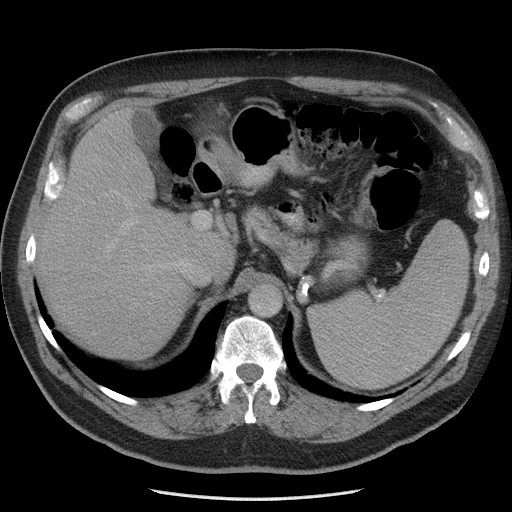
Computed tomography; Liver
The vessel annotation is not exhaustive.
Top 15 of 16 hepatic vessel regions — {"x1": 195, "y1": 213, "x2": 202, "y2": 229}, {"x1": 144, "y1": 230, "x2": 145, "y2": 232}, {"x1": 158, "y1": 221, "x2": 160, "y2": 222}, {"x1": 168, "y1": 256, "x2": 202, "y2": 278}, {"x1": 148, "y1": 266, "x2": 152, "y2": 271}, {"x1": 162, "y1": 243, "x2": 165, "y2": 245}, {"x1": 150, "y1": 293, "x2": 152, "y2": 295}, {"x1": 152, "y1": 240, "x2": 154, "y2": 246}, {"x1": 118, "y1": 231, "x2": 125, "y2": 234}, {"x1": 168, "y1": 253, "x2": 171, "y2": 255}, {"x1": 160, "y1": 265, "x2": 163, "y2": 269}, {"x1": 115, "y1": 191, "x2": 118, "y2": 194}, {"x1": 200, "y1": 275, "x2": 208, "y2": 279}, {"x1": 145, "y1": 273, "x2": 153, "y2": 281}, {"x1": 122, "y1": 218, "x2": 137, "y2": 229}.